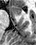 36x45 px. MRI slice.

{"anterior_hippocampus": ["12 6 22 14"]}